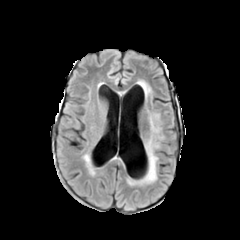
FLAIR MR.
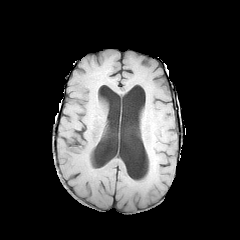
T1-weighted MRI.
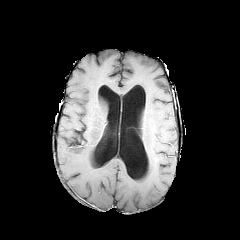
Post-contrast T1-weighted MR of the same slice.
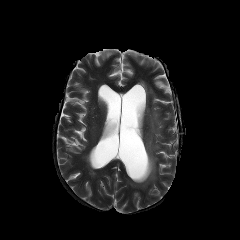
T2-weighted MRI.
Brain.
2 edema regions appear at [140,140,157,184], [140,81,149,95].